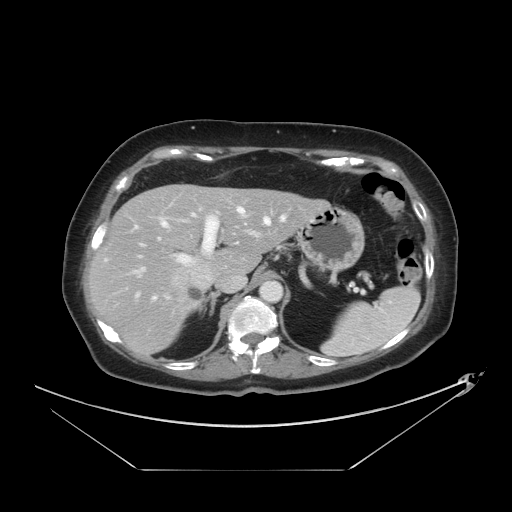

CT slice. Liver. 512x512.
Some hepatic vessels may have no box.
The most prominent 15 hepatic vessel regions (of 17) are bounded by 165:296:169:298, 133:268:144:276, 152:296:156:299, 247:230:258:236, 140:244:143:245, 263:216:270:225, 175:254:193:263, 200:212:218:261, 135:293:139:296, 133:225:138:229, 236:206:245:217, 280:216:284:220, 191:213:195:216, 179:220:187:221, 160:218:168:227. The liver tumor is at 167:262:214:301.